Computed tomography. Abdomen. Image size 512x512.
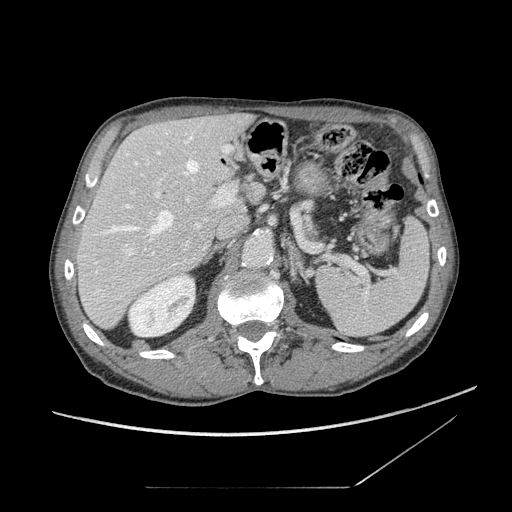
{"pancreas": ["(x1=303, y1=214, x2=316, y2=236)"]}